Slice index 81, 240x240 px
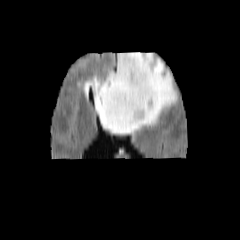
FLAIR MR.
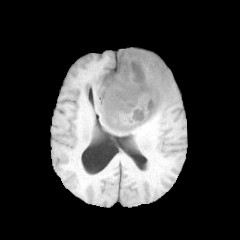
Same slice, T1-weighted magnetic resonance.
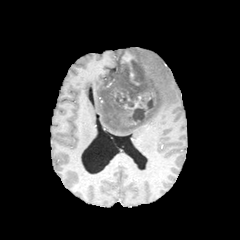
Same slice, post-contrast T1-weighted magnetic resonance.
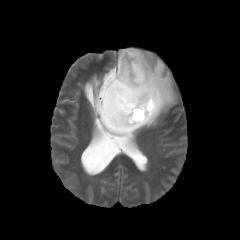
T2-weighted magnetic resonance.
Enhancing tumor at (left=122, top=52, right=133, bottom=63).
Edema at (left=90, top=48, right=177, bottom=135).
Non-enhancing tumor core at (left=104, top=50, right=157, bottom=127).